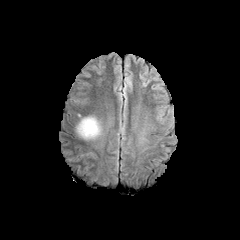
FLAIR MR image.
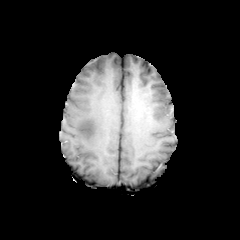
T1-weighted magnetic resonance.
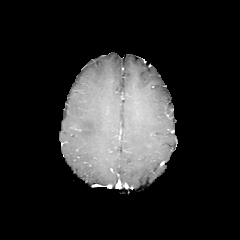
Post-contrast T1-weighted magnetic resonance of the same slice.
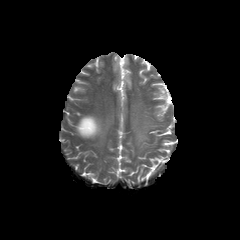
T2-weighted MR of the same slice.
<segmentation>
  <edema>[76,116,103,139]</edema>
</segmentation>